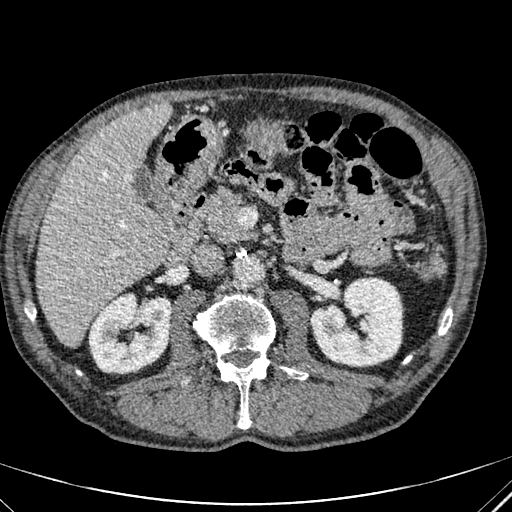
CT slice | Abdomen
The liver is at 37,104,169,346. 2 kidney regions appear at 89,295,170,372; 311,279,401,365.